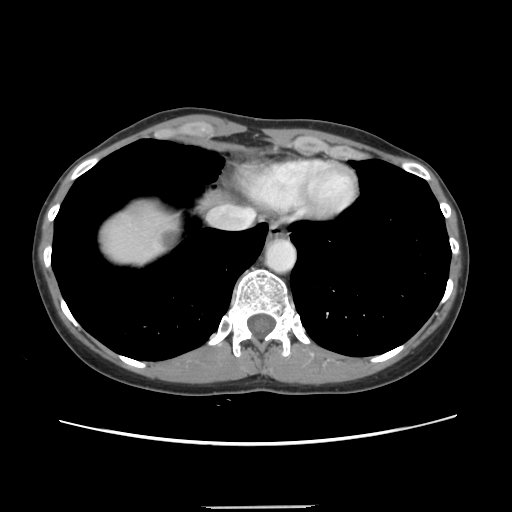

CT, 512x512 px, Abdomen
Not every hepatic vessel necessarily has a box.
The liver tumor appears at 161 227 173 250.